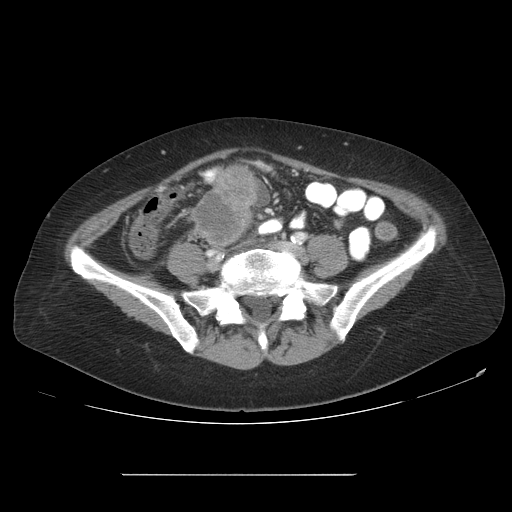

512x512 px; CT
Annotated regions:
* colon tumor: (left=190, top=166, right=256, bottom=245)